CT scan slice. 512x512 px. Abdomen. Slice 624 of 986.

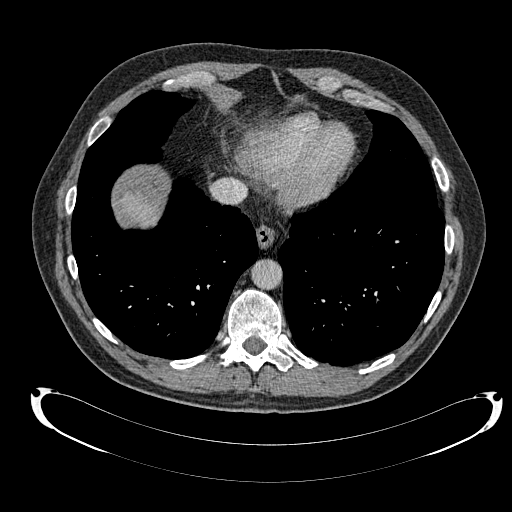
{
  "liver": [
    "[x1=122, y1=192, x2=157, y2=225]"
  ]
}